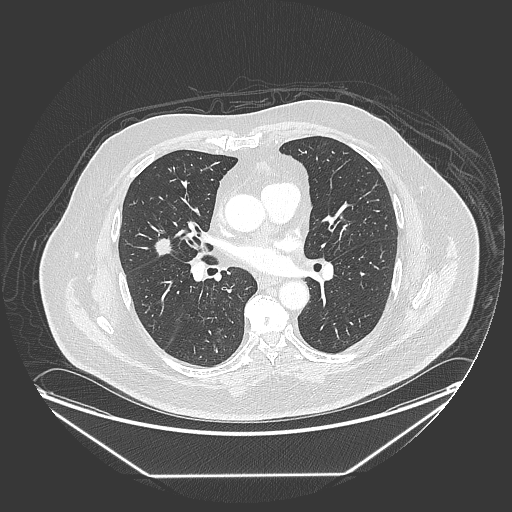

Chest, Image size 512x512, Computed tomography
Lung tumor at 154 236 175 256.